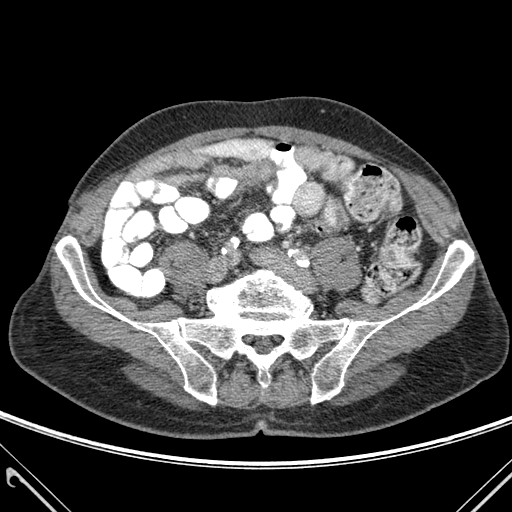

512x512. CT slice. Bone at 55:236:473:404.